Abdomen | CT scan slice

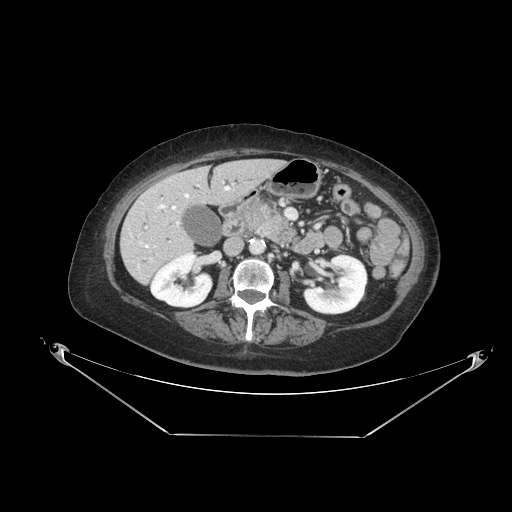 Pancreas = bbox=[247, 203, 283, 242].
Pancreatic tumor = bbox=[246, 205, 264, 221].